CT scan slice, Liver 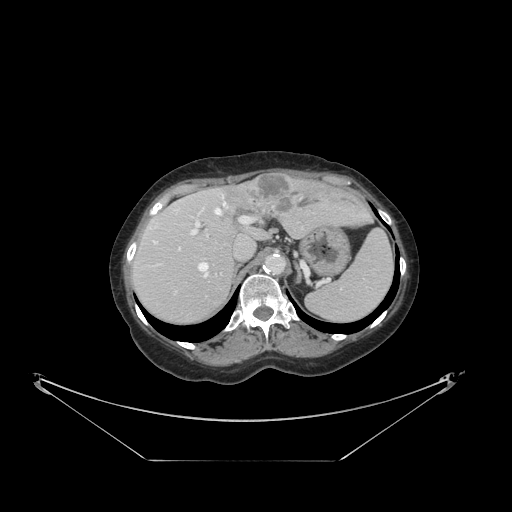 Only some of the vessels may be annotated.
7 hepatic vessel regions are bounded by 223,202,227,207; 190,220,199,234; 235,244,254,258; 214,209,220,213; 153,241,157,243; 198,262,207,277; 239,216,252,223. The liver tumor is located at 244,174,296,213.